Slice 64 of 155. Brain.
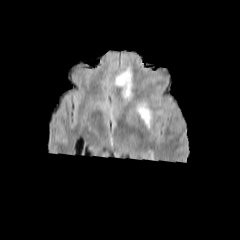
FLAIR MR.
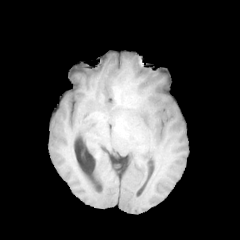
T1-weighted MR image.
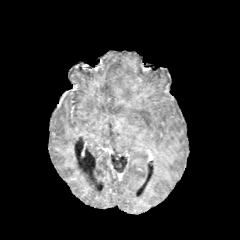
Post-contrast T1-weighted MR.
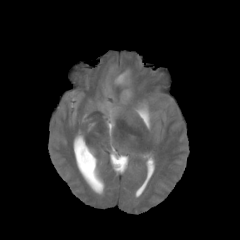
Same slice, T2-weighted magnetic resonance.
edema:
  - {"x1": 136, "y1": 101, "x2": 149, "y2": 125}
  - {"x1": 116, "y1": 71, "x2": 131, "y2": 84}